Slice index 95; Brain
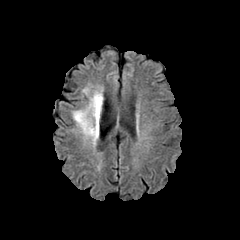
FLAIR MR.
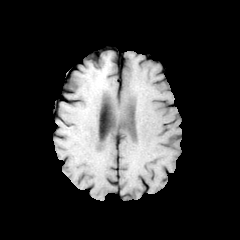
T1-weighted magnetic resonance.
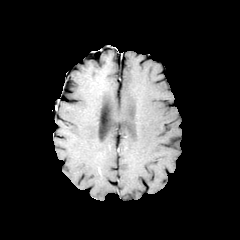
Post-contrast T1-weighted MR of the same slice.
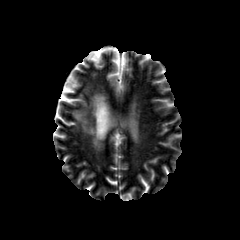
Same slice, T2-weighted MR.
Edema at 72 85 103 147.